Abdomen, CT slice
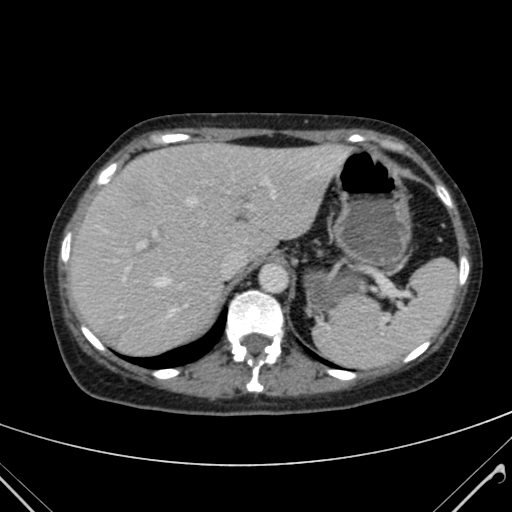
Annotated regions:
- hepatic lesion: x1=127 y1=187 x2=149 y2=207
- liver: x1=70 y1=143 x2=350 y2=354